FLAIR MRI.
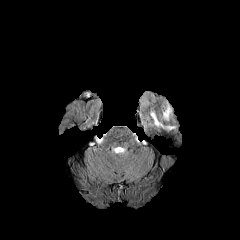
T1-weighted MR.
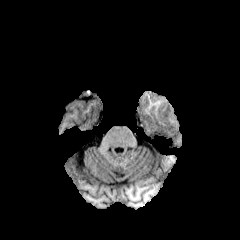
Post-contrast T1-weighted magnetic resonance.
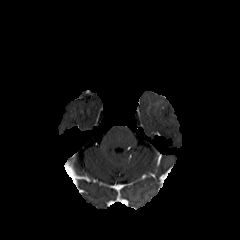
T2-weighted MRI.
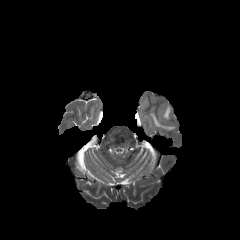
Head | 240x240 px
2 edema regions are bounded by bbox=[163, 108, 170, 120]; bbox=[149, 110, 175, 129].